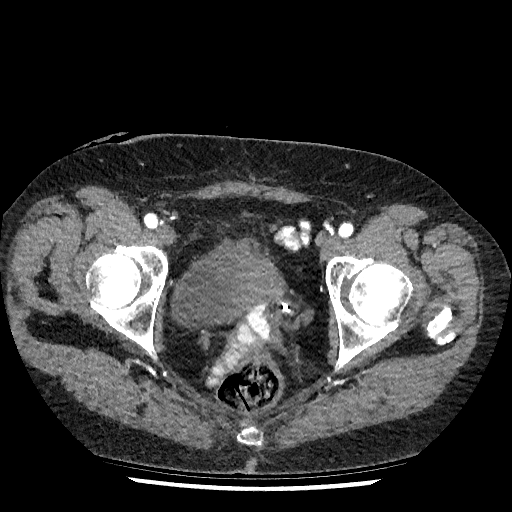

CT scan slice; 512x512; Lower abdomen
urinary bladder: (x1=171, y1=237, x2=274, y2=328)